CT 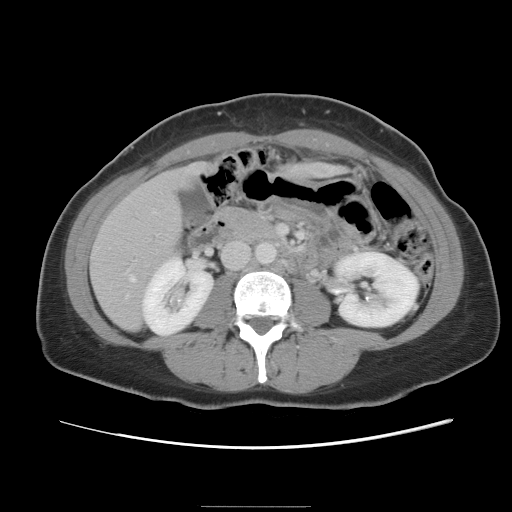

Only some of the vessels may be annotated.
Findings:
• liver tumor: x1=313, y1=164, x2=331, y2=177
• hepatic vessel: x1=126, y1=295, x2=127, y2=296; x1=126, y1=270, x2=133, y2=279